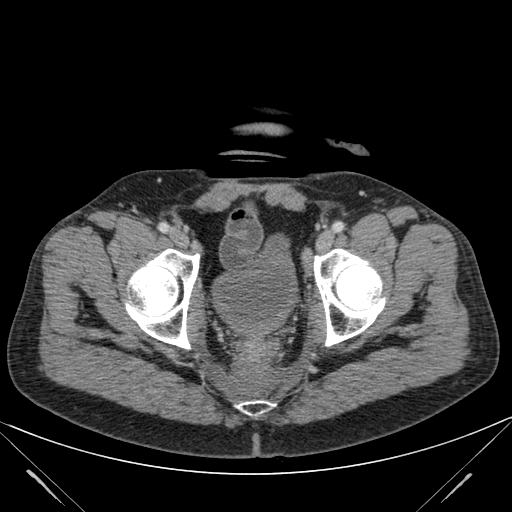

CT
<segmentation>
  <urinary_bladder>(x1=212, y1=251, x2=298, y2=338)</urinary_bladder>
</segmentation>